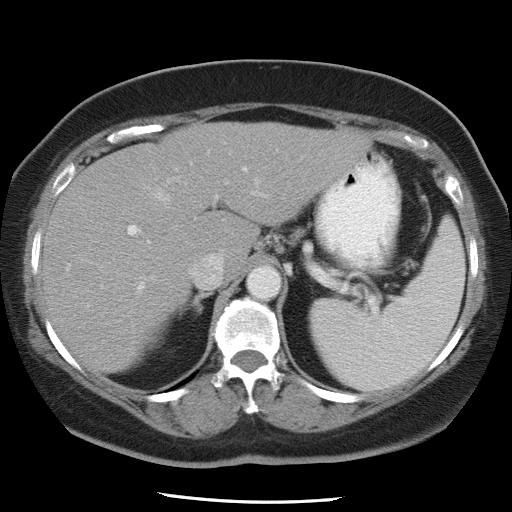 512x512 px; CT slice

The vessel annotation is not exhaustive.
• hepatic vessel: 128:225:136:233, 244:167:246:169